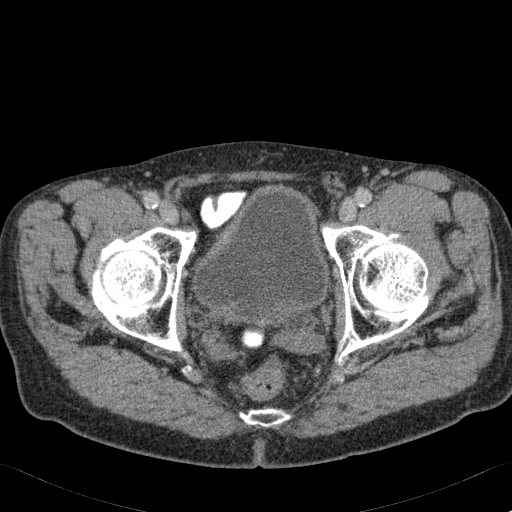

Computed tomography. 512x512 px.

Urinary bladder: 196, 192, 332, 311.